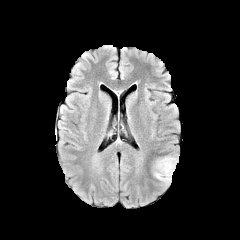
FLAIR MR image.
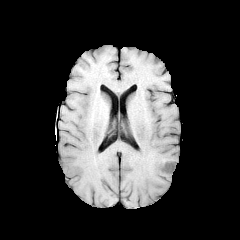
T1-weighted MR of the same slice.
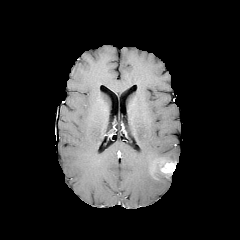
Post-contrast T1-weighted MR image.
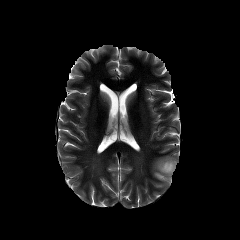
Same slice, T2-weighted MR image.
Image size 240x240
{"enhancing_tumor": ["(160, 162, 176, 174)"], "edema": ["(154, 156, 178, 184)"]}